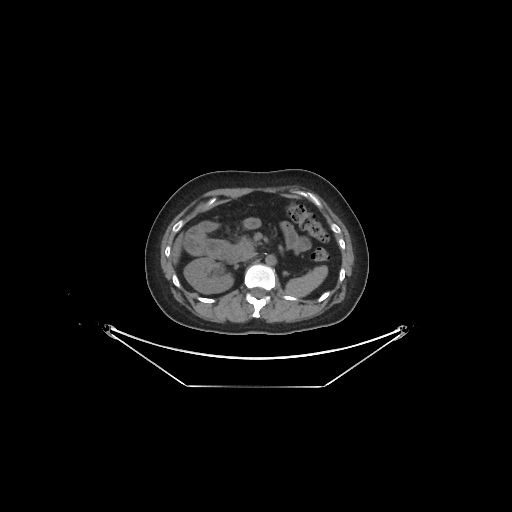 CT slice

• liver: box(171, 234, 182, 262)
• kidney: box(185, 256, 232, 293)